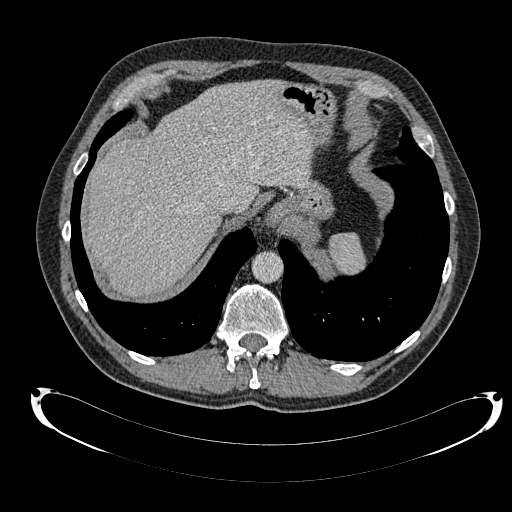
CT scan slice. Abdomen. The liver lies within <box>88,80,314,295</box>.